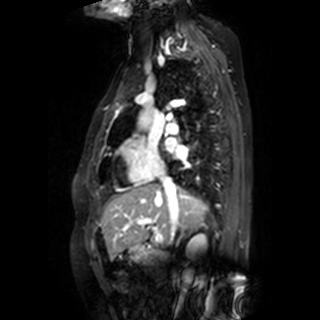
MRI, 320x320 px, Cardiac
<segmentation>
  <left_atrium>[177, 146, 187, 158], [164, 138, 176, 151]</left_atrium>
</segmentation>